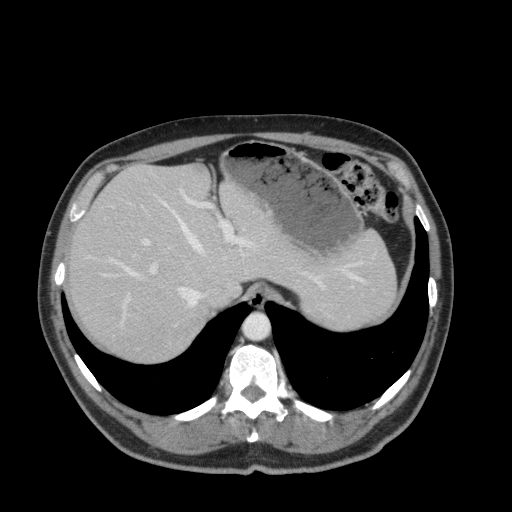 CT scan slice | Abdomen
{
  "liver": [
    "box=[71, 165, 395, 361]"
  ]
}